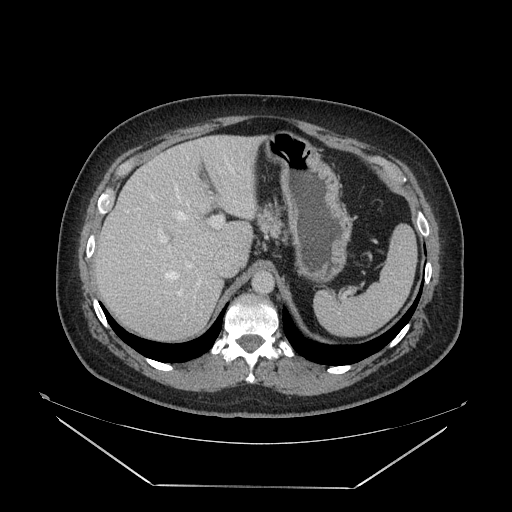 Computed tomography
The pancreas appears at 258:207:284:236.